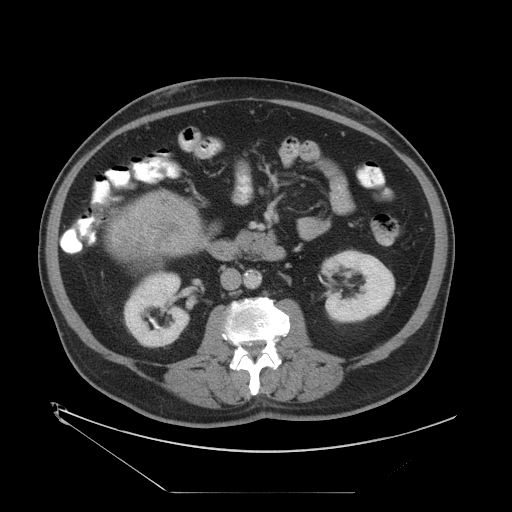

CT image
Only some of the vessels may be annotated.
<segmentation>
  <liver_tumor>114,199,181,257</liver_tumor>
</segmentation>